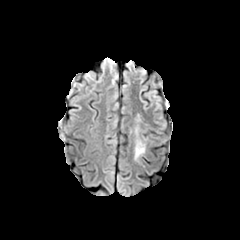
FLAIR MR image.
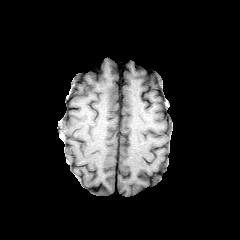
T1-weighted MR of the same slice.
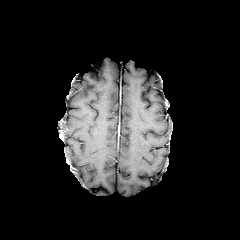
Post-contrast T1-weighted magnetic resonance.
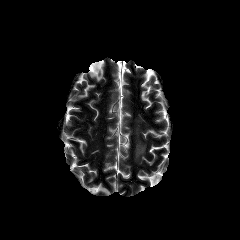
T2-weighted MRI of the same slice.
Brain | 240x240
edema: 135, 141, 145, 158